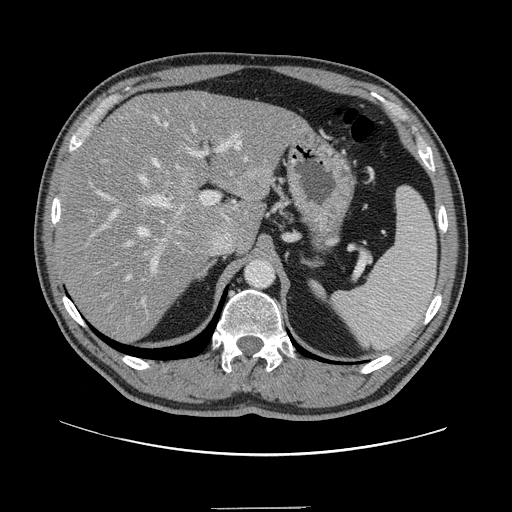 512x512 px; Computed tomography

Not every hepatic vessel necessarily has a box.
Liver tumor: bounding box left=237, top=174, right=265, bottom=199.
Top 15 of 25 hepatic vessel regions: bounding box left=217, top=134, right=240, bottom=151; left=164, top=123, right=167, bottom=126; left=142, top=298, right=144, bottom=304; left=101, top=209, right=118, bottom=229; left=143, top=195, right=170, bottom=207; left=151, top=255, right=158, bottom=272; left=125, top=243, right=131, bottom=245; left=140, top=176, right=147, bottom=184; left=155, top=117, right=158, bottom=121; left=96, top=191, right=112, bottom=199; left=139, top=228, right=148, bottom=236; left=189, top=151, right=207, bottom=156; left=201, top=191, right=219, bottom=205; left=127, top=276, right=131, bottom=279; left=153, top=159, right=158, bottom=166.